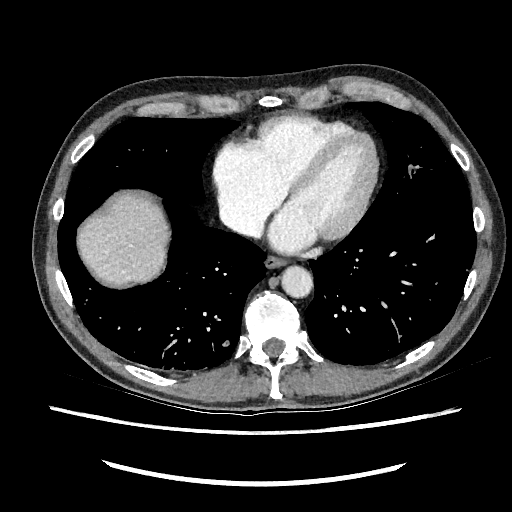

CT slice

Liver — (x1=78, y1=197, x2=167, y2=280).